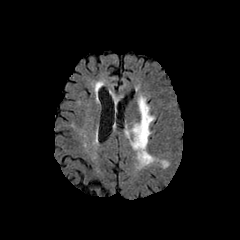
FLAIR MRI.
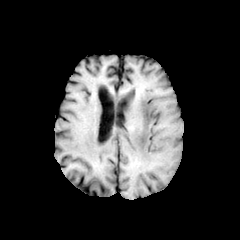
T1-weighted MR.
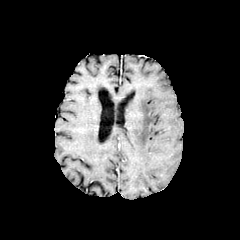
Post-contrast T1-weighted MRI of the same slice.
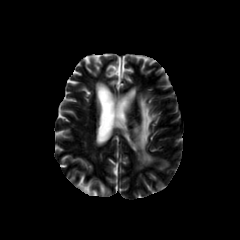
T2-weighted MRI.
Findings:
• edema: region(160, 160, 169, 168); region(123, 94, 157, 168)